Slice 77 of 155; Brain
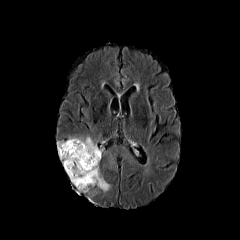
FLAIR MR image.
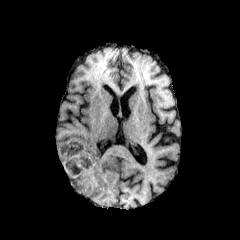
T1-weighted magnetic resonance of the same slice.
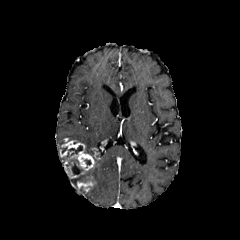
Post-contrast T1-weighted MR image of the same slice.
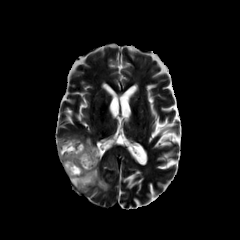
T2-weighted MR of the same slice.
Findings:
* enhancing tumor: 77,175,96,193; 60,140,101,178
* edema: 70,164,110,191; 68,135,98,154
* non-enhancing tumor core: 65,160,83,175; 61,145,82,154